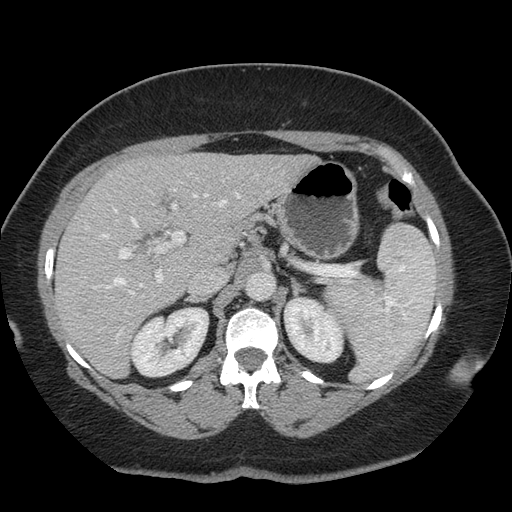

CT
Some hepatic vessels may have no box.
Largest 15 of 20 hepatic vessel regions: bounding box l=236, t=194, r=238, b=197; l=157, t=243, r=170, b=251; l=105, t=286, r=109, b=289; l=129, t=291, r=134, b=295; l=172, t=231, r=184, b=243; l=173, t=204, r=176, b=208; l=156, t=270, r=162, b=282; l=114, t=209, r=117, b=212; l=114, t=278, r=125, b=285; l=99, t=234, r=108, b=238; l=217, t=201, r=226, b=206; l=93, t=286, r=100, b=289; l=116, t=327, r=123, b=342; l=132, t=219, r=137, b=226; l=120, t=248, r=131, b=259.